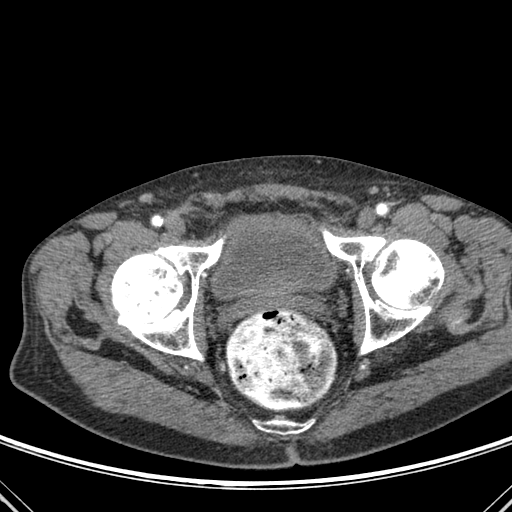

Pelvis. CT scan slice. Image size 512x512.

Bone — 254:420:312:434, 321:229:444:354, 111:236:225:360.
Urinary bladder — 212:210:341:299.